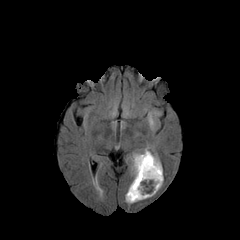
FLAIR MRI.
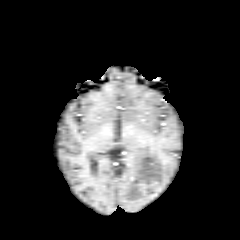
Same slice, T1-weighted magnetic resonance.
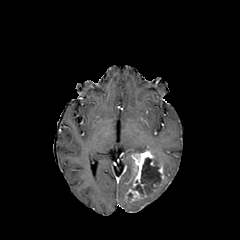
Post-contrast T1-weighted magnetic resonance.
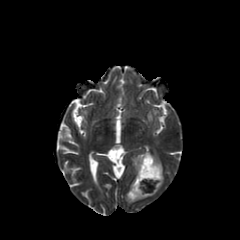
T2-weighted MRI of the same slice.
Brain
Non-enhancing tumor core — bbox=[129, 158, 161, 195].
Enhancing tumor — bbox=[132, 150, 154, 187]; bbox=[158, 163, 165, 179]; bbox=[124, 186, 146, 201].
Edema — bbox=[131, 158, 137, 177]; bbox=[151, 151, 161, 165].